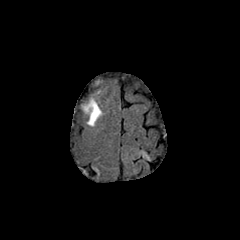
FLAIR MR.
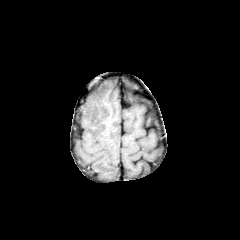
T1-weighted magnetic resonance.
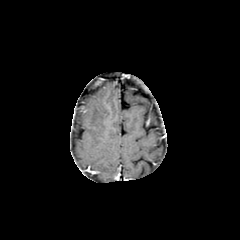
Same slice, post-contrast T1-weighted MR image.
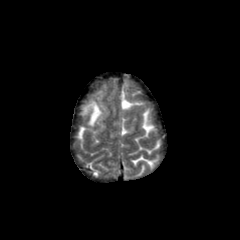
T2-weighted MR of the same slice.
Brain
{"edema": ["box=[84, 99, 102, 126]"]}